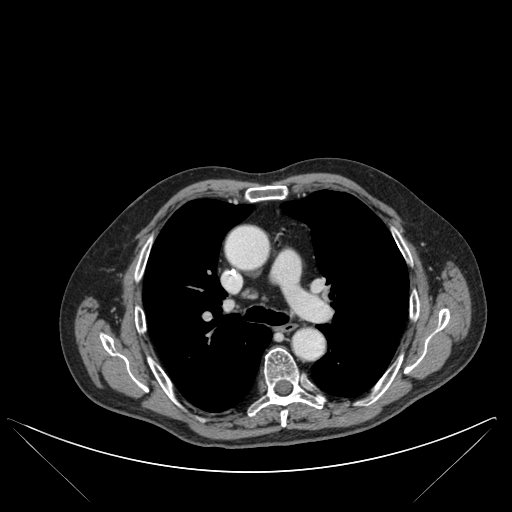

Thorax | CT scan slice
Bone = l=148, t=358, r=176, b=403; l=410, t=291, r=419, b=319; l=135, t=307, r=145, b=332; l=370, t=356, r=402, b=402; l=135, t=238, r=151, b=280; l=100, t=334, r=148, b=391; l=245, t=185, r=287, b=201; l=249, t=348, r=324, b=426; l=404, t=309, r=449, b=373; l=395, t=231, r=410, b=260.
Lung = l=281, t=190, r=408, b=397; l=143, t=199, r=287, b=412.